Slice 62/155, Brain, Field of view 240 mm wide, 1.00 mm slice spacing
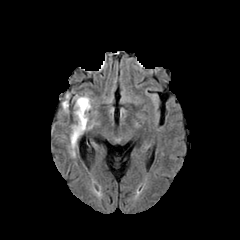
FLAIR MRI.
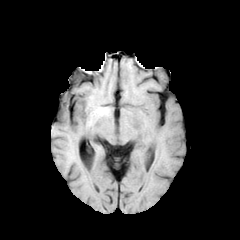
T1-weighted magnetic resonance.
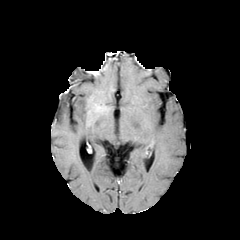
Same slice, post-contrast T1-weighted MR.
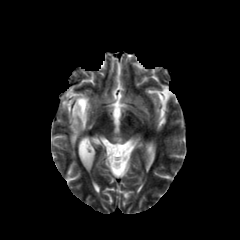
Same slice, T2-weighted MRI.
The non-enhancing tumor core is bounded by (77,97,91,115). The edema lies within (62,93,97,157).